FLAIR MR image.
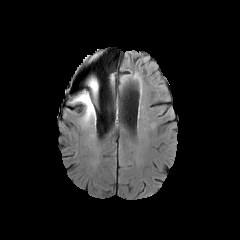
T1-weighted magnetic resonance.
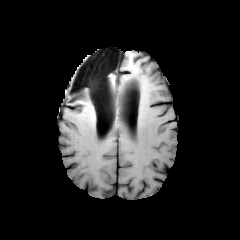
Post-contrast T1-weighted MRI.
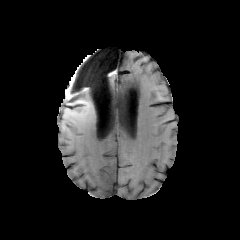
T2-weighted magnetic resonance.
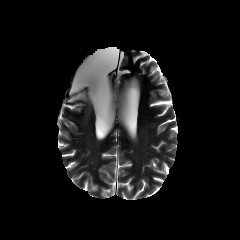
Head.
{"edema": ["74:76:101:106", "82:102:97:127"], "non-enhancing_tumor_core": ["70:92:97:112"]}